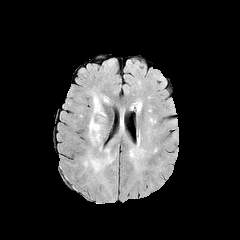
FLAIR magnetic resonance.
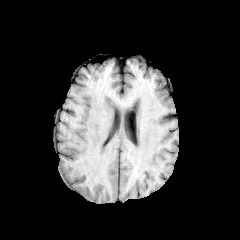
Same slice, T1-weighted MR.
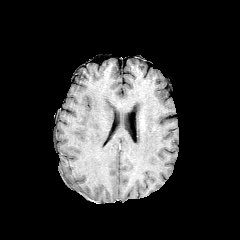
Same slice, post-contrast T1-weighted MR.
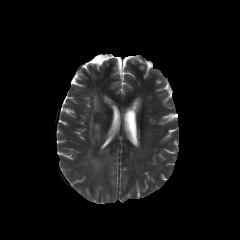
T2-weighted MR of the same slice.
Head
4 edema regions appear at x1=104, y1=148, x2=110, y2=162; x1=89, y1=115, x2=103, y2=145; x1=92, y1=94, x2=106, y2=120; x1=91, y1=160, x2=100, y2=170.